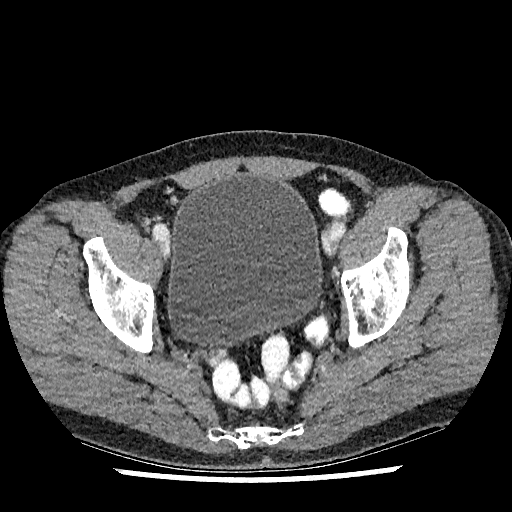

CT, Pelvis
The urinary bladder is located at [167, 175, 322, 350].